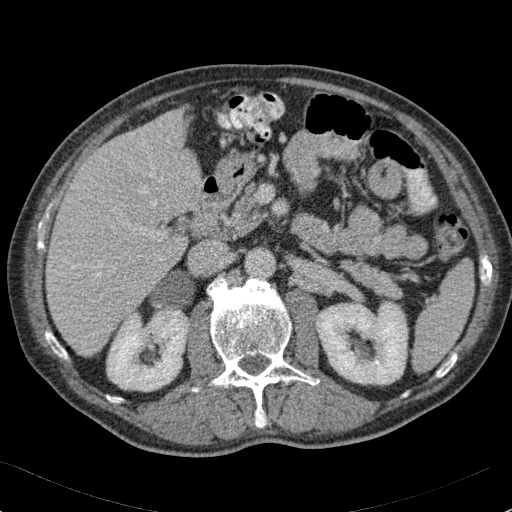

Image size 512x512. Computed tomography. Abdomen.

2 kidney regions are located at (left=316, top=301, right=407, bottom=384), (left=107, top=312, right=188, bottom=390). The liver is at (left=47, top=113, right=198, bottom=355).